Head
FLAIR magnetic resonance.
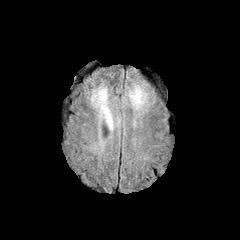
T1-weighted MRI.
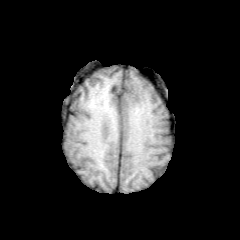
Post-contrast T1-weighted MR.
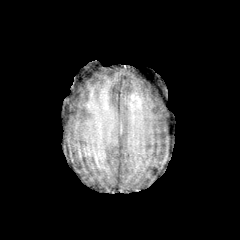
T2-weighted magnetic resonance.
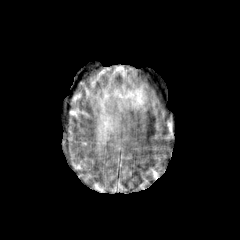
Edema — x1=124, y1=86, x2=145, y2=108; x1=92, y1=89, x2=113, y2=130.
Enhancing tumor — x1=131, y1=95, x2=140, y2=104.